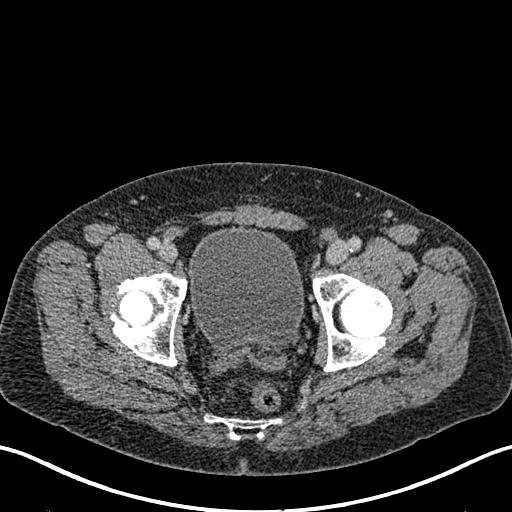

CT image

<segmentation>
  <urinary_bladder>188, 226, 303, 344</urinary_bladder>
</segmentation>